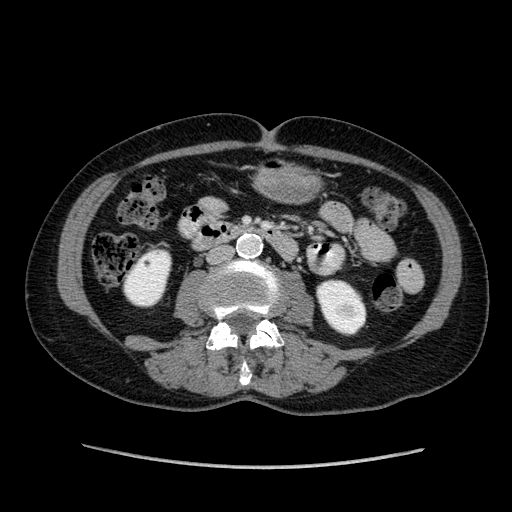
Abdomen | CT slice | Image size 512x512

2 kidney regions appear at [x1=125, y1=251, x2=169, y2=304], [x1=318, y1=281, x2=364, y2=333].